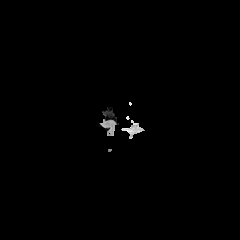
FLAIR MRI.
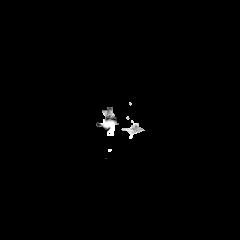
T1-weighted MRI of the same slice.
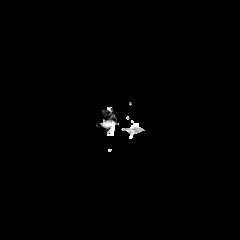
Post-contrast T1-weighted magnetic resonance of the same slice.
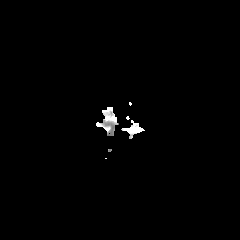
Same slice, T2-weighted MRI.
240x240 px. Head.
Edema = left=128, top=126, right=143, bottom=137.